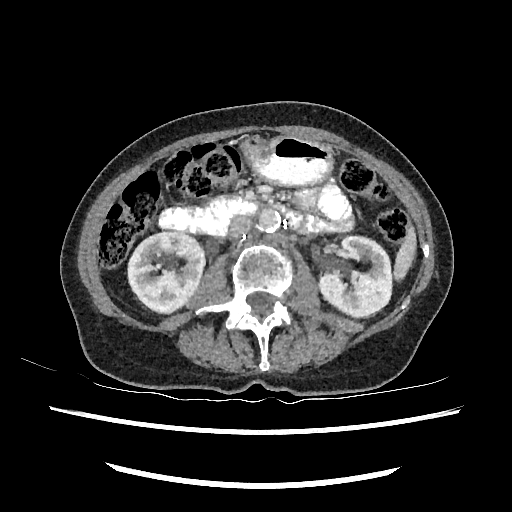 CT scan slice. Abdomen.

* kidney: bbox(128, 229, 204, 312); bbox(320, 237, 391, 316)